FLAIR magnetic resonance.
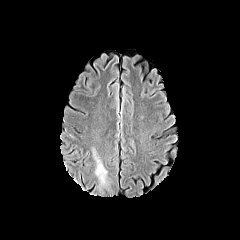
T1-weighted MRI.
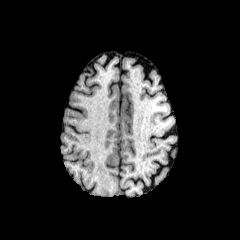
Post-contrast T1-weighted MRI.
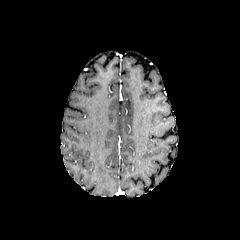
T2-weighted MR.
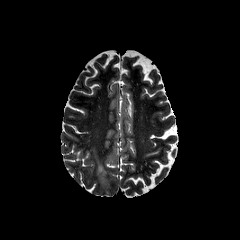
Findings:
- edema: x1=96, y1=159, x2=106, y2=179